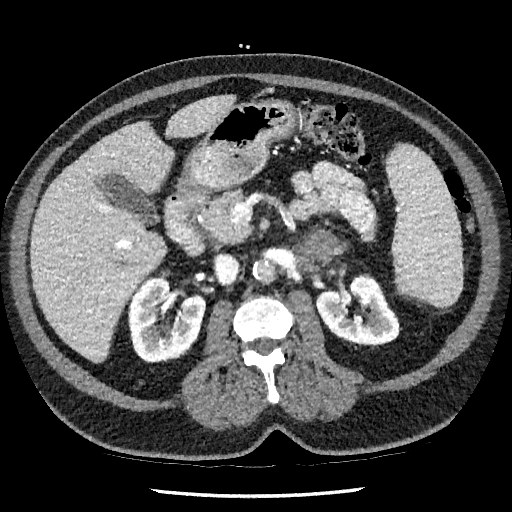

Computed tomography, Liver
* kidney: <bbox>129, 278, 205, 361</bbox>, <bbox>317, 276, 398, 344</bbox>
* focal liver lesion: <bbox>117, 261, 127, 269</bbox>
* liver: <bbox>31, 122, 173, 362</bbox>, <bbox>166, 94, 235, 137</bbox>